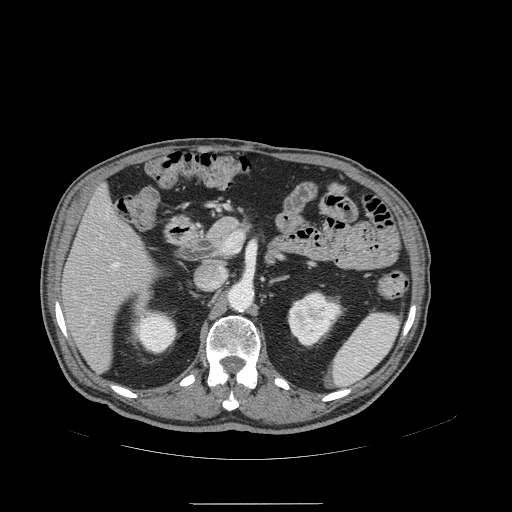 CT slice. Image size 512x512. The pancreas is bounded by {"x1": 203, "y1": 211, "x2": 257, "y2": 251}. The pancreatic tumor is bounded by {"x1": 213, "y1": 216, "x2": 240, "y2": 234}.